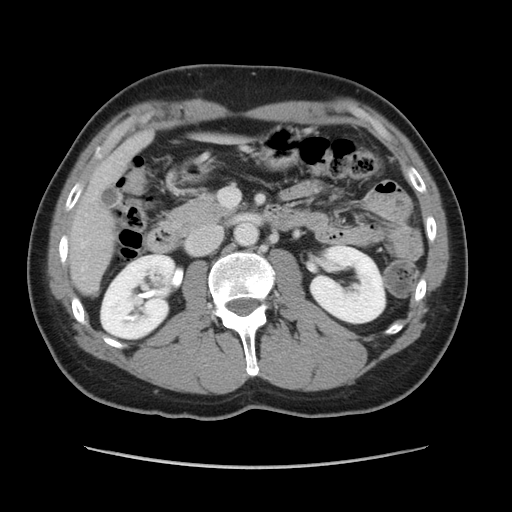
CT image

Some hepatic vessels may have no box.
2 hepatic vessel regions are located at {"x1": 82, "y1": 269, "x2": 83, "y2": 270}, {"x1": 81, "y1": 241, "x2": 86, "y2": 246}.